FLAIR MR image.
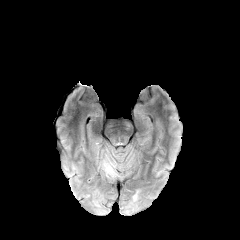
T1-weighted magnetic resonance.
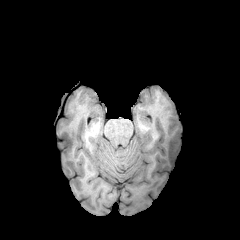
Post-contrast T1-weighted magnetic resonance.
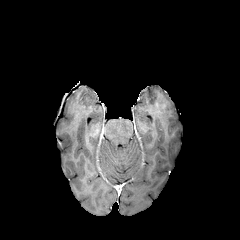
T2-weighted MR image.
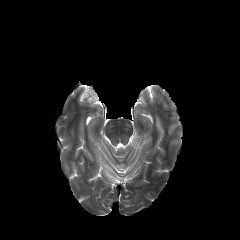
240x240. Brain.
Segmented structures:
- edema: [102, 161, 114, 178]